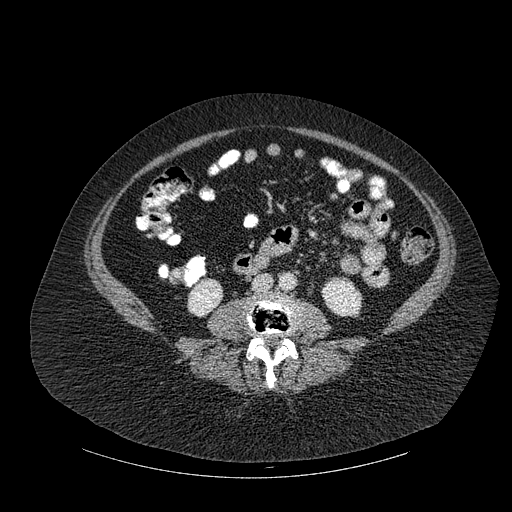 CT image | 512x512 px | Abdomen

{"bone": ["x1=246 y1=296 x2=297 y2=387"], "kidney": ["x1=188 y1=279 x2=222 y2=316", "x1=322 y1=279 x2=361 y2=315"]}